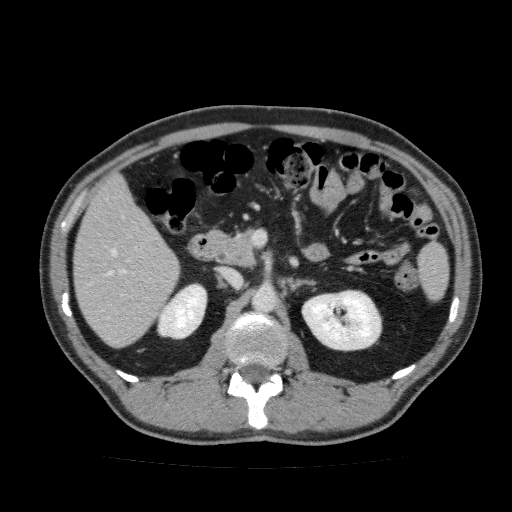

Image size 512x512. CT slice.

kidney:
  - 302, 290, 380, 349
  - 158, 285, 206, 338
liver:
  - 73, 172, 179, 347